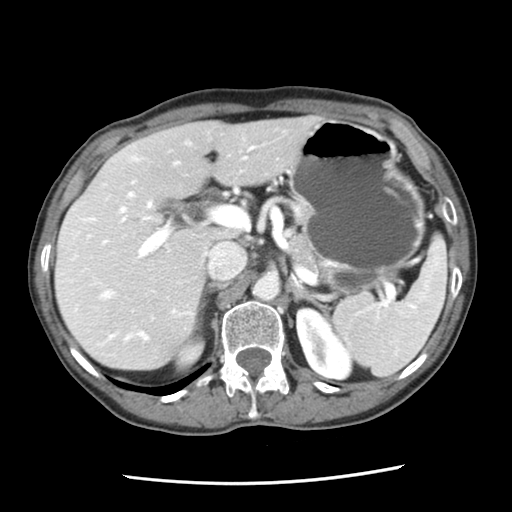

Image size 512x512. CT scan slice.
The pancreas lies within x1=288, y1=227, x2=325, y2=273.